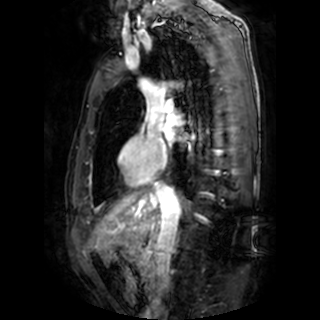 MR | Heart

2 left atrium regions are located at [179,136,185,143], [165,130,172,138].